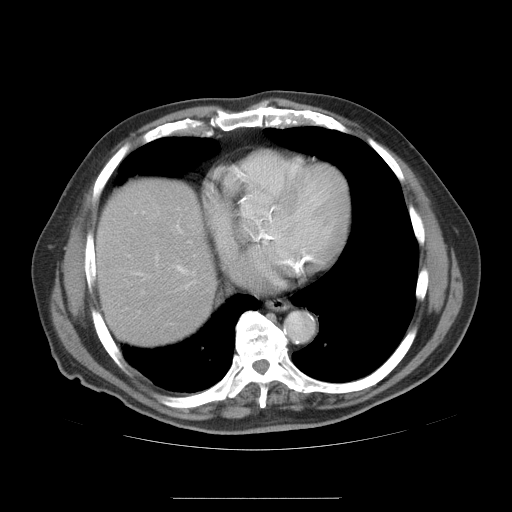
Computed tomography | 512x512 px
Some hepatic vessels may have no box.
Hepatic vessel: 185, 280, 195, 286; 141, 291, 144, 293; 192, 272, 194, 275; 176, 266, 186, 273; 155, 255, 157, 259; 131, 272, 141, 274; 138, 311, 140, 312.